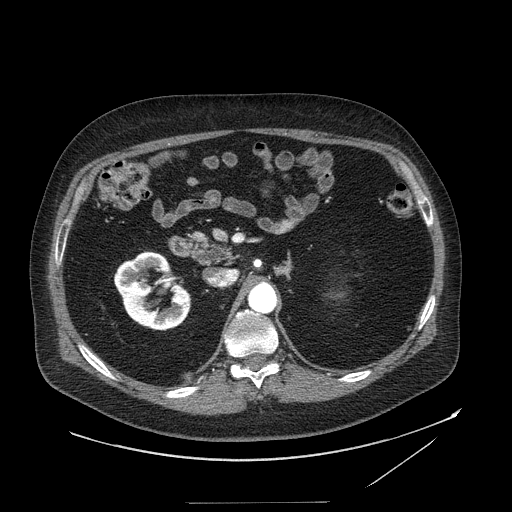
Abdomen, CT slice, 512x512
pancreatic tumor: rect(200, 248, 224, 260) | pancreas: rect(190, 232, 231, 265)